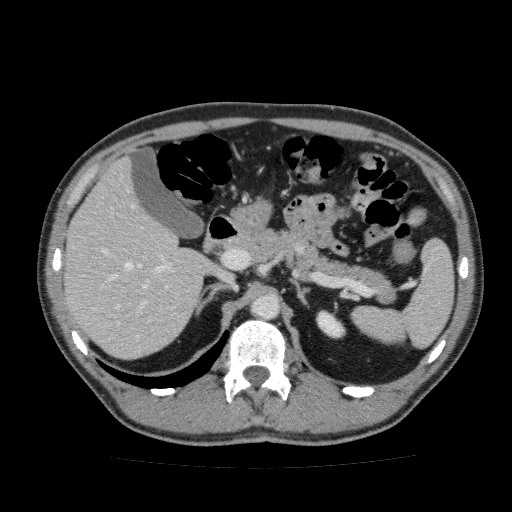 Abdomen | 512x512 px | Computed tomography

Segmented structures:
• kidney: left=317, top=312, right=343, bottom=337
• liver: left=63, top=155, right=234, bottom=360